FLAIR MRI.
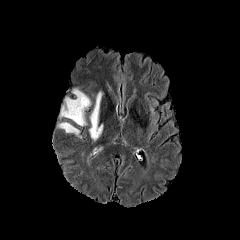
T1-weighted MR.
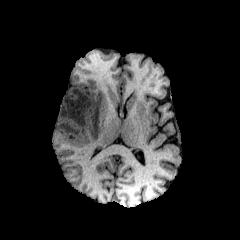
Post-contrast T1-weighted MR.
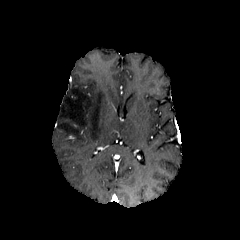
T2-weighted MRI.
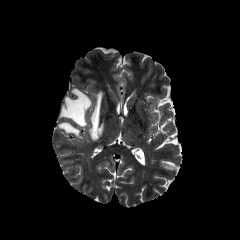
Head
Annotated regions:
• edema: (58,122,81,139), (89,92,103,141), (59,90,91,126)